Slice 133/155
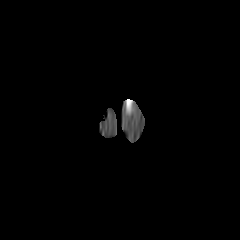
FLAIR MR.
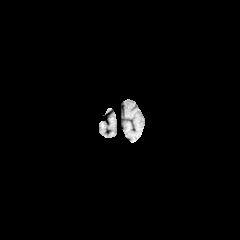
T1-weighted magnetic resonance of the same slice.
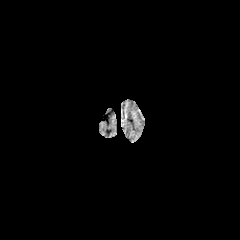
Post-contrast T1-weighted magnetic resonance of the same slice.
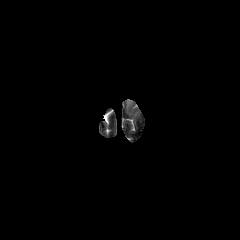
T2-weighted magnetic resonance of the same slice.
The edema appears at 126, 99, 132, 114.